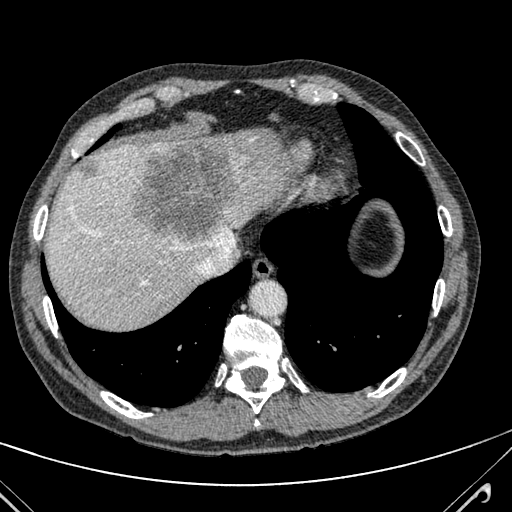 CT slice. Image size 512x512.

liver_lesion:
  - [x1=78, y1=160, x2=95, y2=177]
  - [x1=133, y1=139, x2=242, y2=241]
liver:
  - [x1=46, y1=141, x2=209, y2=327]
  - [x1=210, y1=128, x2=287, y2=234]
  - [x1=232, y1=249, x2=240, y2=260]